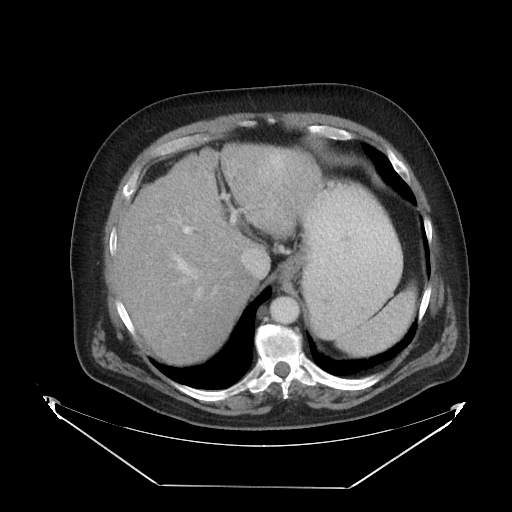
CT slice. Image size 512x512. Abdomen. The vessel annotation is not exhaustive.
<segmentation>
  <hepatic_vessel>bbox=[248, 206, 253, 206]; bbox=[241, 248, 267, 277]; bbox=[195, 287, 202, 297]; bbox=[175, 258, 198, 282]; bbox=[233, 213, 234, 218]</hepatic_vessel>
</segmentation>